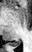

Medial temporal lobe, 32x52, MRI

The posterior hippocampus is located at l=12, t=41, r=20, b=46.